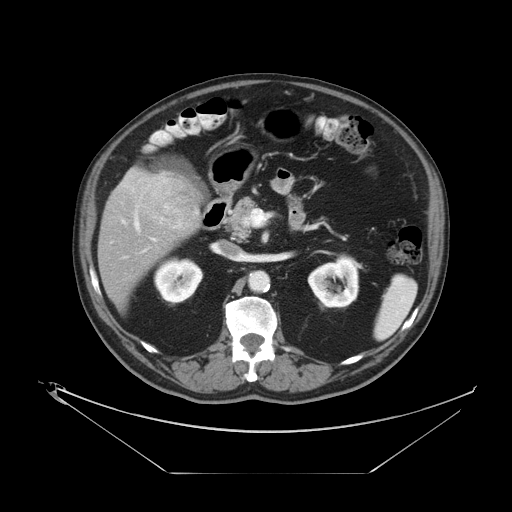
512x512 px. Liver. CT. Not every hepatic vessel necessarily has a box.
Hepatic vessel: x1=151, y1=238, x2=156, y2=240; x1=139, y1=175, x2=166, y2=187; x1=152, y1=192, x2=156, y2=195; x1=131, y1=187, x2=133, y2=191; x1=122, y1=220, x2=125, y2=223; x1=140, y1=195, x2=141, y2=198; x1=122, y1=172, x2=133, y2=186; x1=136, y1=205, x2=138, y2=209; x1=159, y1=217, x2=163, y2=224; x1=159, y1=196, x2=162, y2=200; x1=134, y1=211, x2=139, y2=231; x1=174, y1=223, x2=186, y2=227.
Liver tumor: x1=160, y1=178, x2=197, y2=222.